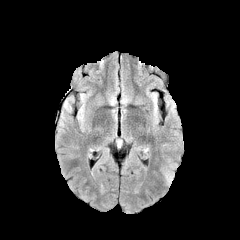
FLAIR MR.
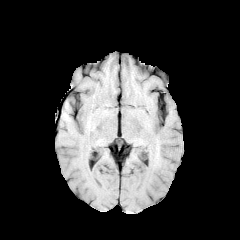
T1-weighted MR image.
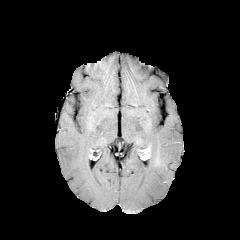
Post-contrast T1-weighted magnetic resonance of the same slice.
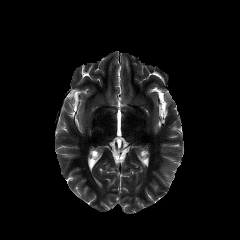
T2-weighted MR of the same slice.
Image size 240x240.
Edema: bounding box x1=164 y1=170 x2=172 y2=184.